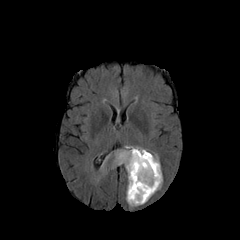
FLAIR MR.
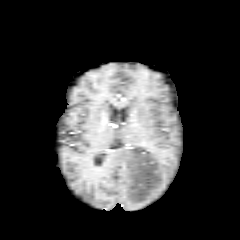
T1-weighted MRI.
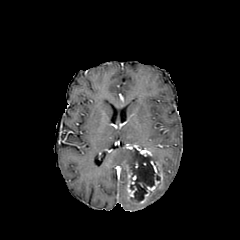
Post-contrast T1-weighted MRI.
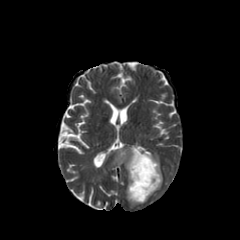
Same slice, T2-weighted magnetic resonance.
Brain
Annotated regions:
• enhancing tumor: l=140, t=160, r=163, b=202; l=126, t=144, r=151, b=156; l=127, t=171, r=136, b=198
• non-enhancing tumor core: l=126, t=149, r=154, b=202
• edema: l=146, t=148, r=159, b=163; l=112, t=148, r=161, b=207